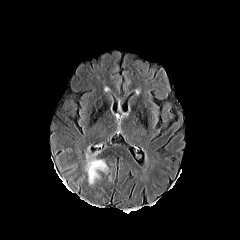
FLAIR magnetic resonance.
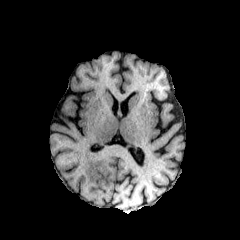
T1-weighted MRI.
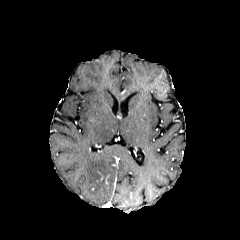
Post-contrast T1-weighted MR image.
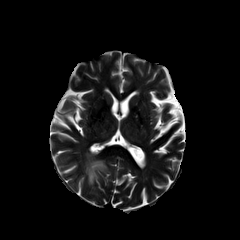
T2-weighted MR image of the same slice.
240x240 px.
Edema = 85:153:106:184.